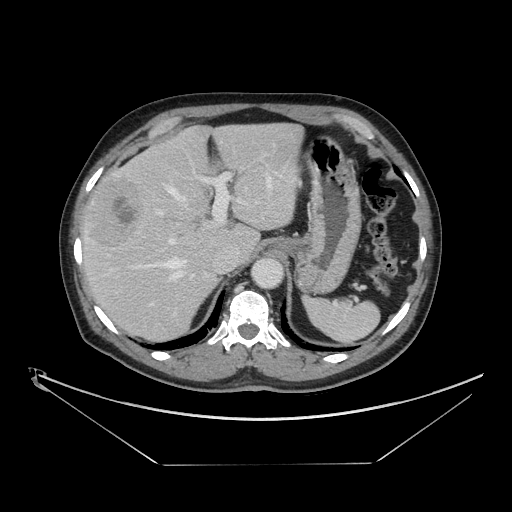

Liver | 512x512 | CT

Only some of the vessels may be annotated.
hepatic_vessel:
  - box=[171, 270, 183, 279]
  - box=[162, 258, 185, 268]
  - box=[131, 263, 157, 267]
  - box=[196, 176, 211, 181]
  - box=[168, 184, 183, 201]
  - box=[169, 239, 175, 243]
  - box=[238, 200, 245, 203]
  - box=[149, 303, 153, 305]
  - box=[213, 173, 231, 221]
  - box=[267, 175, 271, 188]
  - box=[265, 154, 266, 155]
  - box=[192, 274, 193, 276]
  - box=[156, 209, 162, 214]
liver_tumor:
  - box=[87, 177, 145, 248]